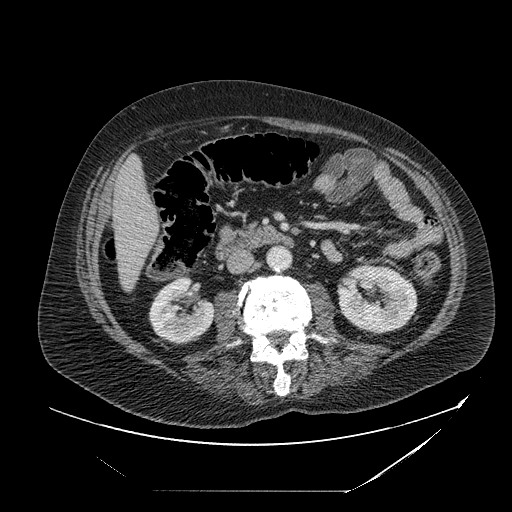

CT image

Pancreas — 241,219,262,234.